FLAIR MR image.
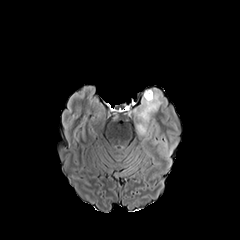
T1-weighted MRI.
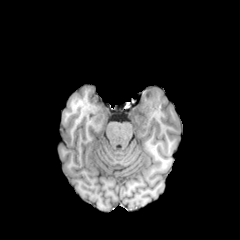
Post-contrast T1-weighted MR.
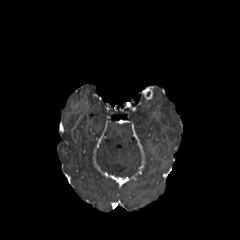
T2-weighted MR image.
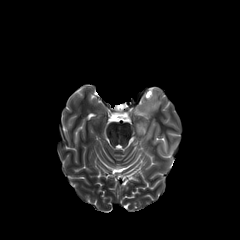
Brain.
Segmented structures:
- edema: 131:91:165:150
- enhancing tumor: 143:88:152:99